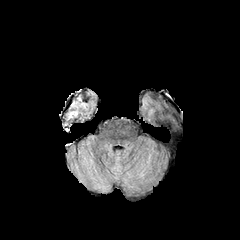
FLAIR MR image.
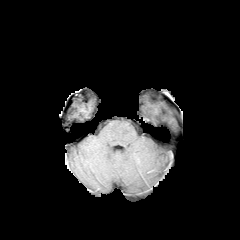
T1-weighted MRI.
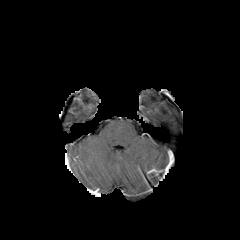
Post-contrast T1-weighted MRI.
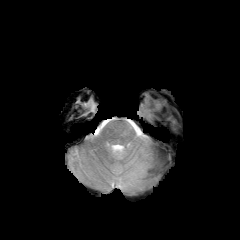
T2-weighted MR of the same slice.
Head.
Edema — bbox(124, 155, 144, 187).